CT. Abdomen. 512x512.

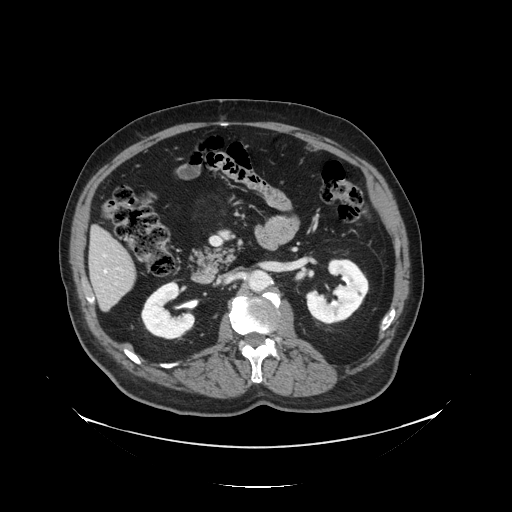
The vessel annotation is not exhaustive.
3 hepatic vessel regions are located at (x1=104, y1=255, x2=105, y2=256), (x1=117, y1=268, x2=120, y2=269), (x1=104, y1=270, x2=106, y2=273).